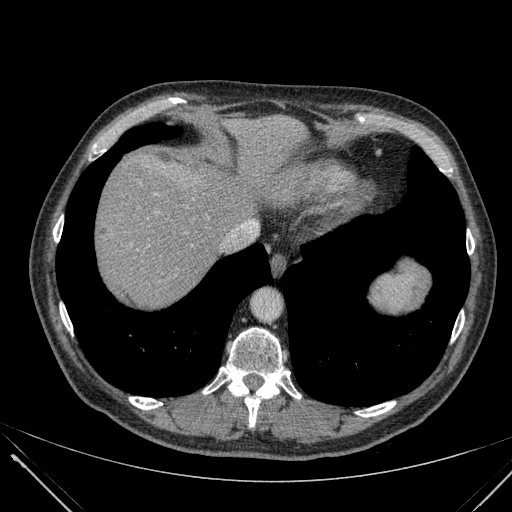 CT slice. 512x512 px.

<segmentation>
  <liver>[96,115,330,309]</liver>
</segmentation>